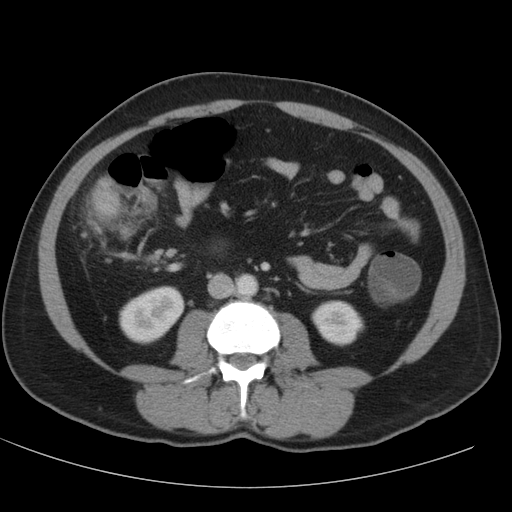 Computed tomography

2 kidney regions are located at (left=120, top=287, right=183, bottom=342), (left=312, top=301, right=362, bottom=344).